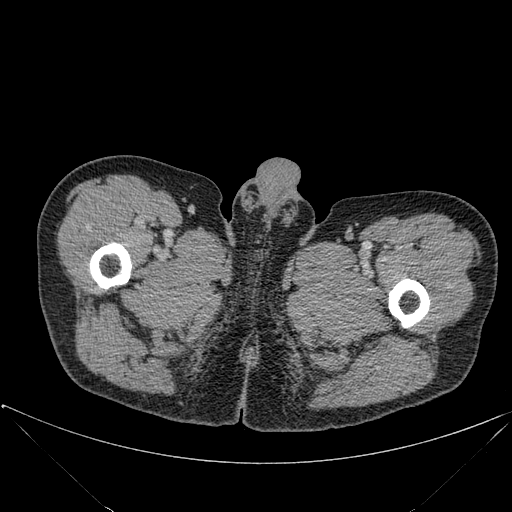

CT scan slice
{
  "bone": [
    {"x1": 90, "y1": 243, "x2": 131, "y2": 289},
    {"x1": 388, "y1": 279, "x2": 429, "y2": 328}
  ]
}